Abdomen. CT scan slice. Slice 411/537. 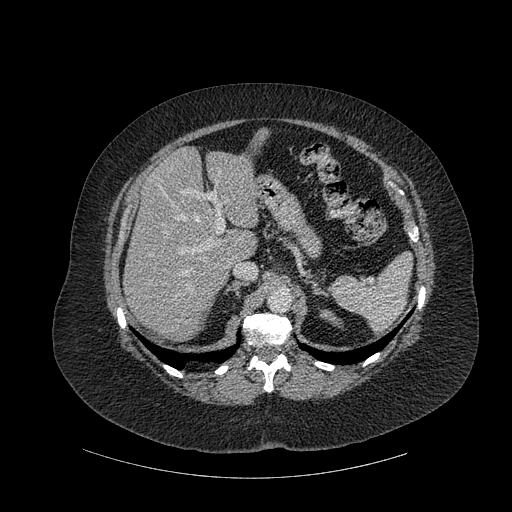
{
  "liver": [
    "123:128:267:341"
  ],
  "bone": [
    "315:362:333:370",
    "418:287:425:308",
    "215:366:227:374",
    "409:227:417:241",
    "243:313:291:346",
    "164:365:182:377",
    "117:308:125:327",
    "363:353:379:365",
    "248:354:290:391"
  ],
  "lung": [
    "133:331:239:369",
    "299:319:405:364"
  ]
}